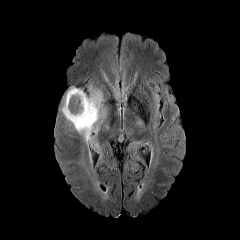
FLAIR MRI.
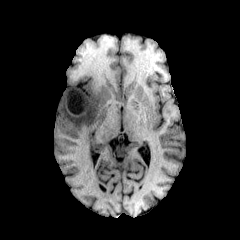
Same slice, T1-weighted magnetic resonance.
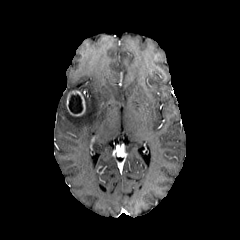
Post-contrast T1-weighted magnetic resonance of the same slice.
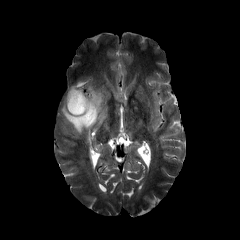
T2-weighted magnetic resonance of the same slice.
The non-enhancing tumor core lies within left=68, top=94, right=82, bottom=113. 2 edema regions are located at left=92, top=142, right=102, bottom=160; left=59, top=85, right=107, bottom=169. The enhancing tumor appears at left=66, top=90, right=85, bottom=116.